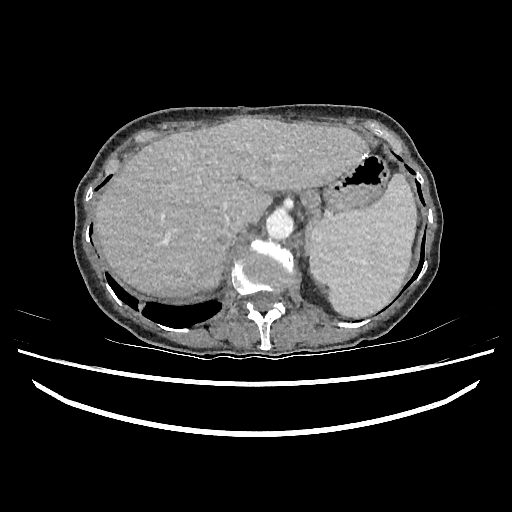

Computed tomography.

Liver: left=97, top=118, right=366, bottom=296.